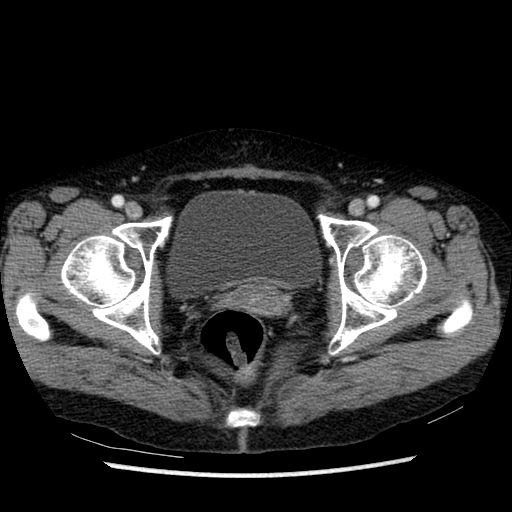
Pelvis | CT | 512x512
The urinary bladder is bounded by box(164, 190, 322, 300).